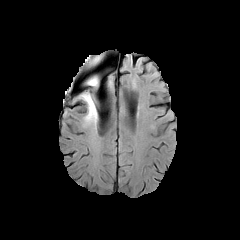
FLAIR magnetic resonance.
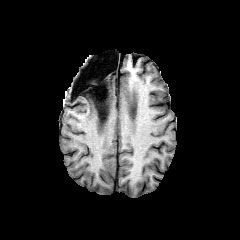
T1-weighted MR image of the same slice.
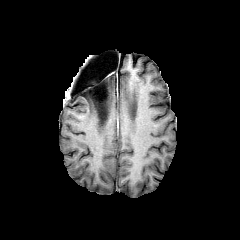
Same slice, post-contrast T1-weighted MR.
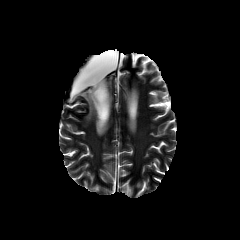
Same slice, T2-weighted MR.
• non-enhancing tumor core: (80,76,99,111), (86,56,97,65)
• edema: (78,94,98,128)